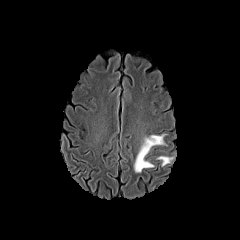
FLAIR MR.
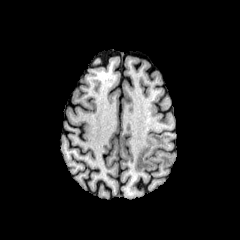
T1-weighted MR of the same slice.
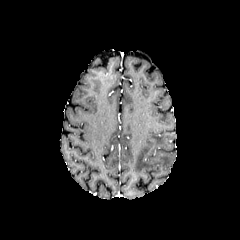
Post-contrast T1-weighted MR.
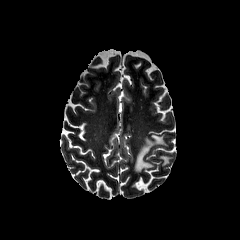
T2-weighted magnetic resonance.
Brain
2 edema regions are located at box=[157, 156, 169, 166]; box=[133, 134, 167, 173].